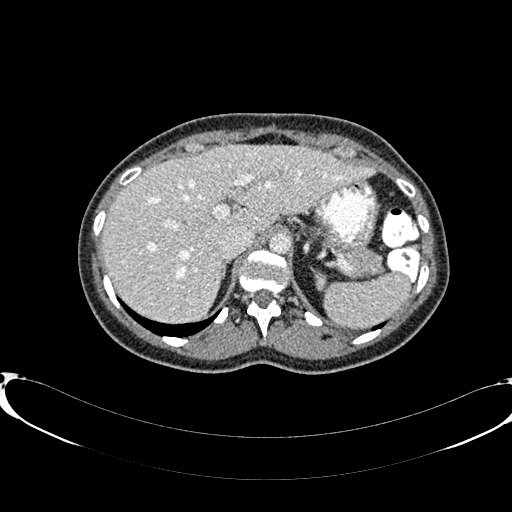

CT; Image size 512x512; Abdomen

Liver at {"x1": 102, "y1": 145, "x2": 375, "y2": 321}.